FLAIR MRI.
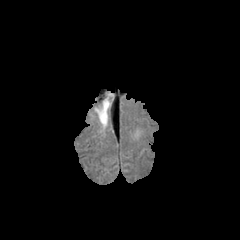
T1-weighted MR image.
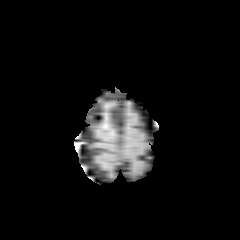
Post-contrast T1-weighted MRI.
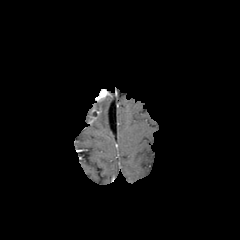
T2-weighted MR image.
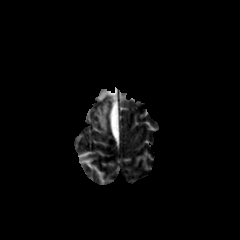
{"edema": ["[x1=91, y1=96, x2=110, y2=129]"]}